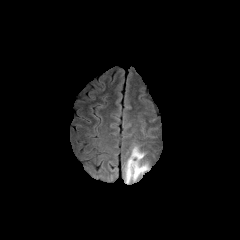
FLAIR MR.
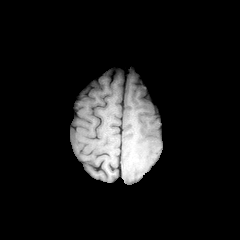
Same slice, T1-weighted magnetic resonance.
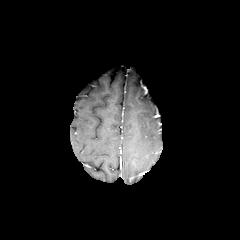
Post-contrast T1-weighted MR.
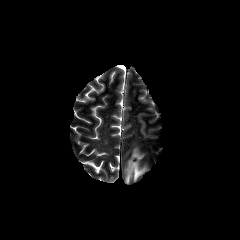
T2-weighted magnetic resonance of the same slice.
Brain
The edema is at 123:147:148:184.